Head, Slice 134/155, 240x240
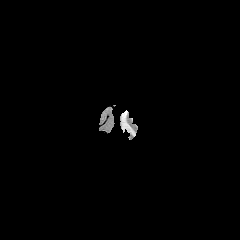
FLAIR MR image.
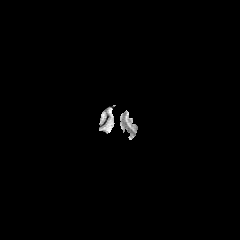
T1-weighted magnetic resonance of the same slice.
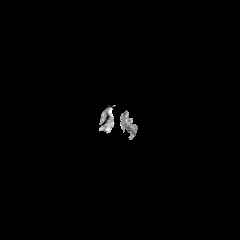
Post-contrast T1-weighted MR image.
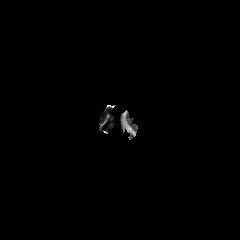
T2-weighted MR image of the same slice.
Edema: bounding box (x1=122, y1=110, x2=135, y2=135).